CT

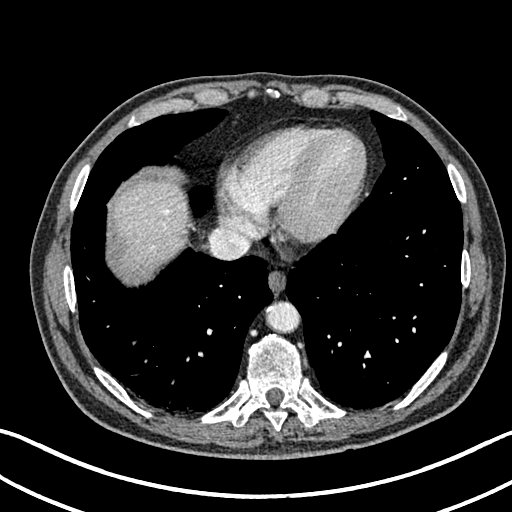 <segmentation>
  <liver>113, 181, 185, 270</liver>
</segmentation>